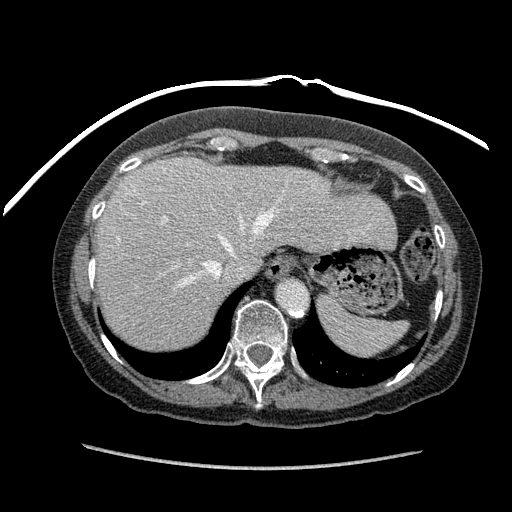

CT scan slice
The liver appears at 95 158 395 351.